Image size 240x240
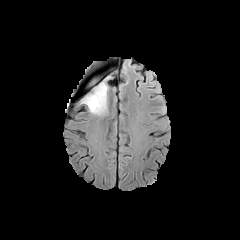
FLAIR MRI.
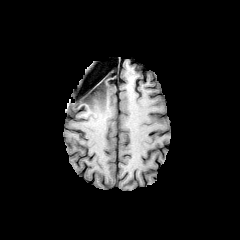
T1-weighted MR image.
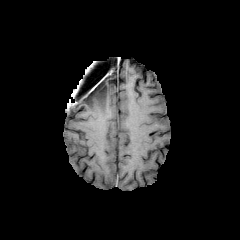
Post-contrast T1-weighted MR.
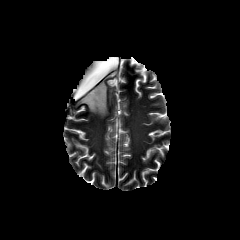
T2-weighted MR.
Non-enhancing tumor core at [82, 82, 103, 99].
Edema at [80, 81, 111, 115], [84, 78, 99, 93].